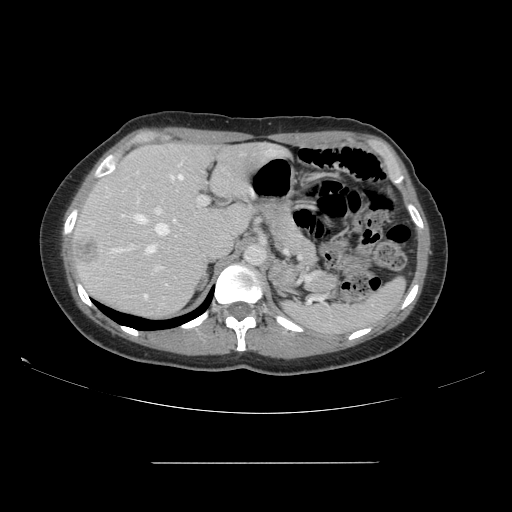

Abdomen, CT scan slice, 512x512 px
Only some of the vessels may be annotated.
{
  "partial": true,
  "liver_tumor": [
    "(left=75, top=240, right=99, bottom=265)"
  ],
  "hepatic_vessel": {
    "n_total": 19,
    "boxes": [
      "(left=136, top=195, right=139, bottom=204)",
      "(left=130, top=244, right=133, bottom=247)",
      "(left=176, top=175, right=182, bottom=179)",
      "(left=145, top=244, right=156, bottom=254)",
      "(left=178, top=163, right=181, bottom=166)",
      "(left=155, top=207, right=161, bottom=213)",
      "(left=134, top=214, right=147, bottom=223)",
      "(left=170, top=176, right=173, bottom=178)",
      "(left=120, top=214, right=125, bottom=217)",
      "(left=155, top=223, right=168, bottom=235)",
      "(left=154, top=265, right=163, bottom=270)",
      "(left=110, top=248, right=121, bottom=252)",
      "(left=198, top=196, right=207, bottom=207)",
      "(left=143, top=294, right=147, bottom=298)",
      "(left=173, top=219, right=177, bottom=223)"
    ]
  }
}